Slice index 59
FLAIR MR.
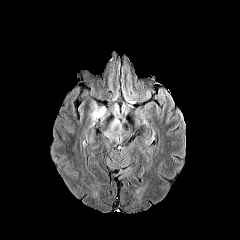
T1-weighted MR image.
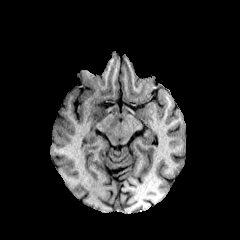
Post-contrast T1-weighted MR.
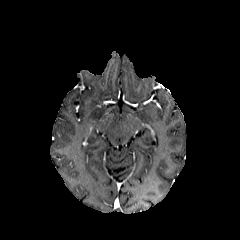
T2-weighted magnetic resonance.
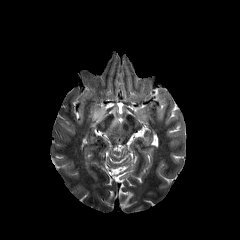
edema:
  - box=[91, 102, 104, 120]